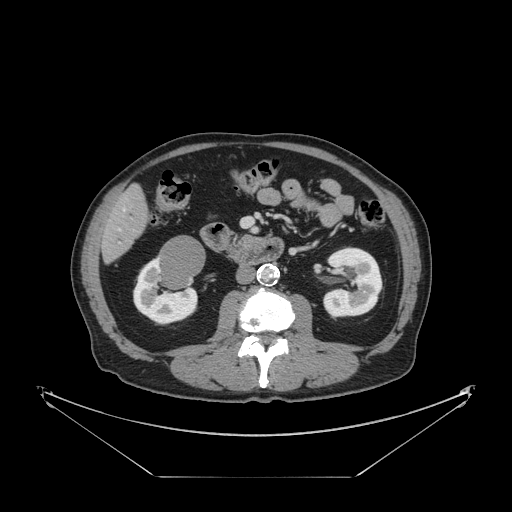

Liver. Computed tomography. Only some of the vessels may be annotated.
The hepatic vessel is located at (x1=118, y1=229, x2=120, y2=230).